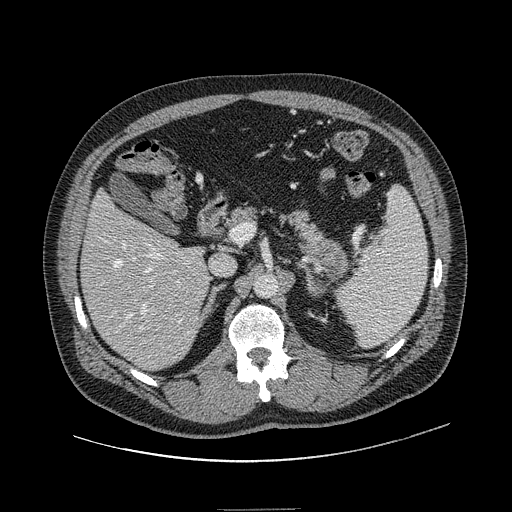

CT image
pancreas:
  - left=225, top=207, right=258, bottom=229
  - left=282, top=211, right=348, bottom=278
pancreatic_tumor:
  - left=312, top=239, right=343, bottom=272